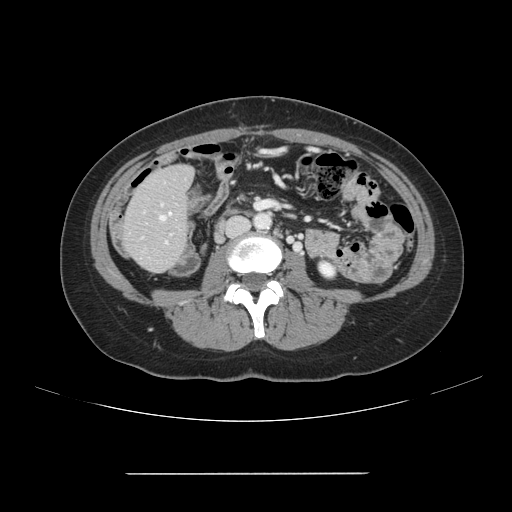
Liver. 512x512. CT image.

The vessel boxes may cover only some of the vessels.
* hepatic vessel: box=[160, 216, 164, 219]; box=[169, 212, 170, 214]